FLAIR magnetic resonance.
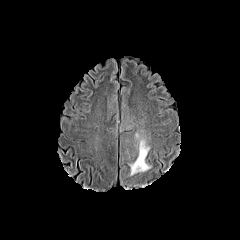
T1-weighted MRI.
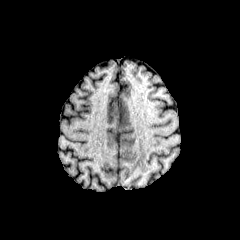
Post-contrast T1-weighted MR.
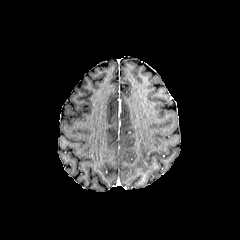
T2-weighted MR.
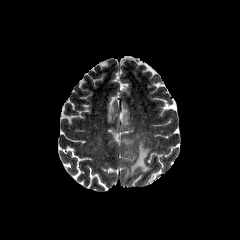
Edema at 130 139 150 176.